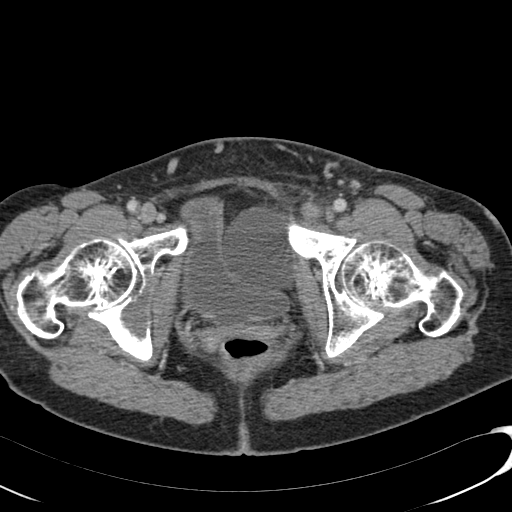 CT image
<segmentation>
  <urinary_bladder>region(165, 196, 290, 326)</urinary_bladder>
</segmentation>